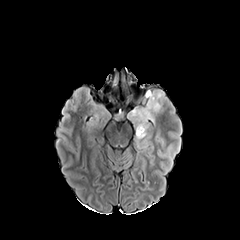
FLAIR magnetic resonance.
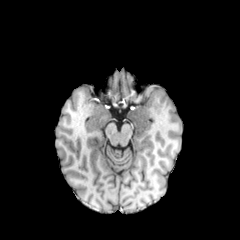
T1-weighted MRI of the same slice.
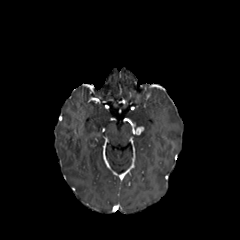
Same slice, post-contrast T1-weighted MRI.
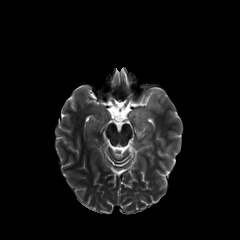
T2-weighted MR image of the same slice.
{
  "enhancing_tumor": [
    "box(136, 126, 144, 135)"
  ],
  "edema": [
    "box(127, 92, 162, 152)"
  ]
}